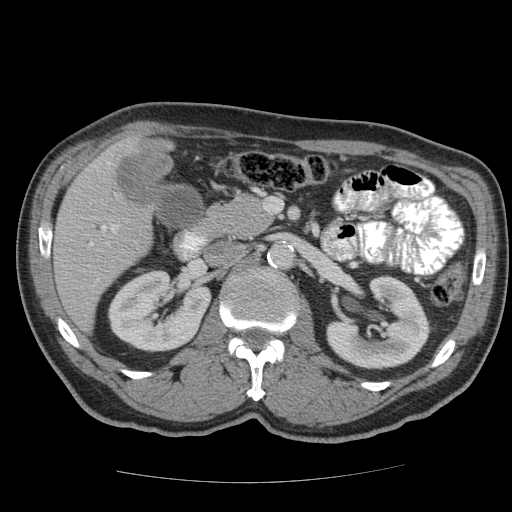

Computed tomography | Liver | 512x512

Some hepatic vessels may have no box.
3 hepatic vessel regions appear at l=115, t=195, r=118, b=198; l=89, t=243, r=91, b=245; l=101, t=226, r=105, b=230. The liver tumor appears at l=115, t=140, r=171, b=204.